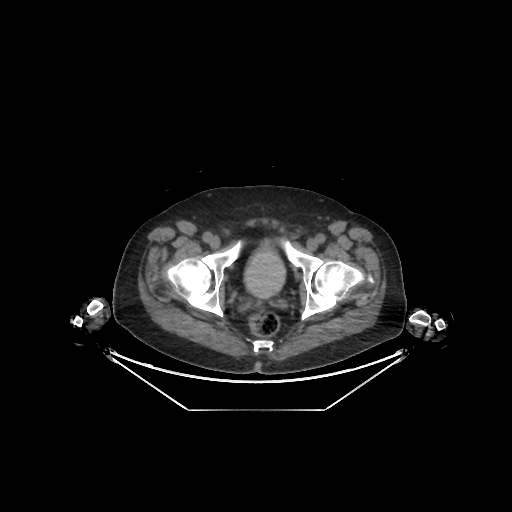 CT scan slice. Urinary bladder — region(244, 243, 285, 297).